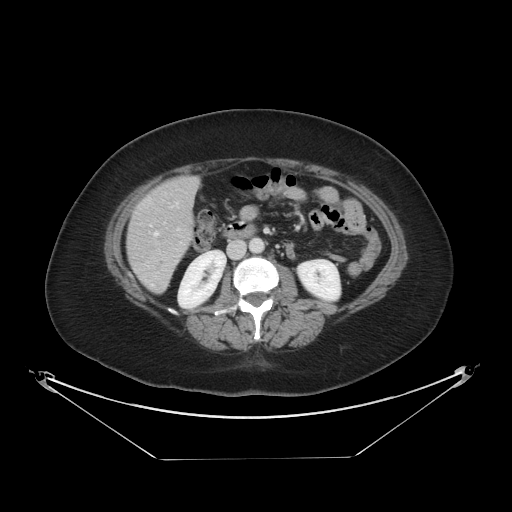
CT scan slice
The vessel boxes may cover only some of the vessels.
The hepatic vessel lies within x1=154, y1=232, x2=157, y2=235.